CT scan slice | Slice 504 of 836 | Liver
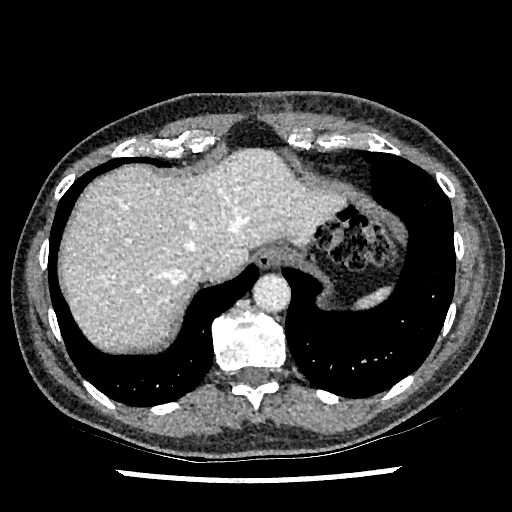
Liver: 61, 148, 348, 351.